Slice index 280; Abdomen; 512x512; Computed tomography 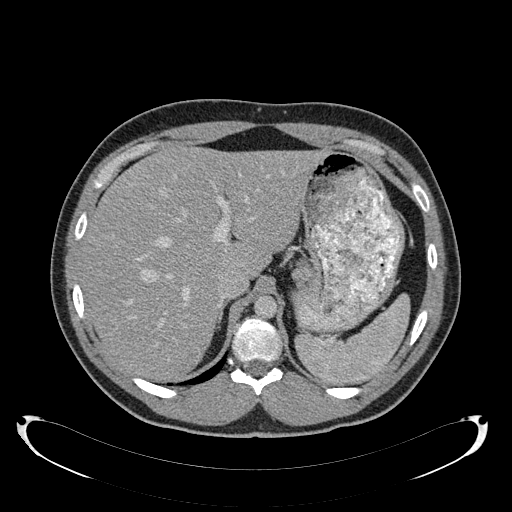

The liver lies within box(79, 145, 328, 379).